CT; Image width 417 mm; Thorax; Slice 131/322 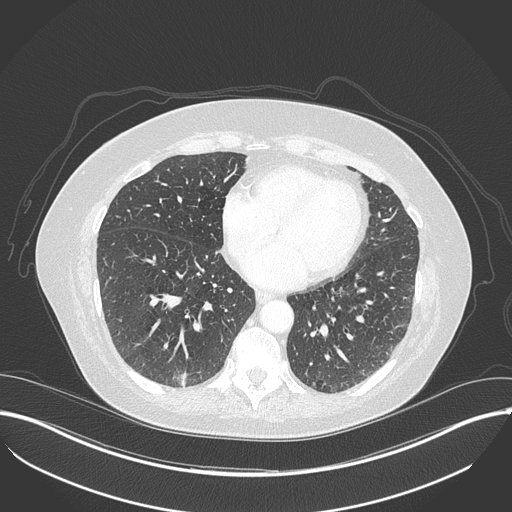 lung tumor: x1=172, y1=368, x2=188, y2=387